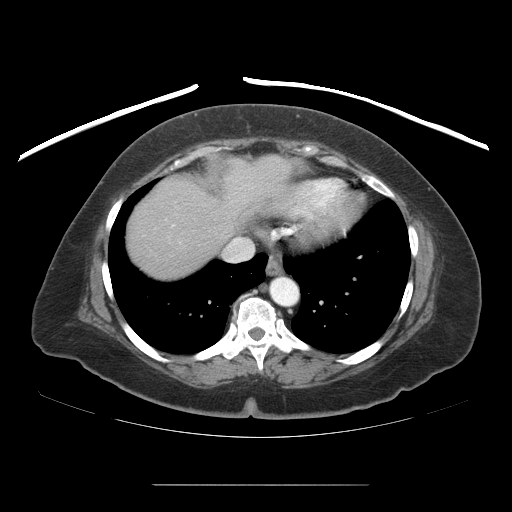

Computed tomography
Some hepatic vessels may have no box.
Findings:
- hepatic vessel: region(223, 238, 252, 261)